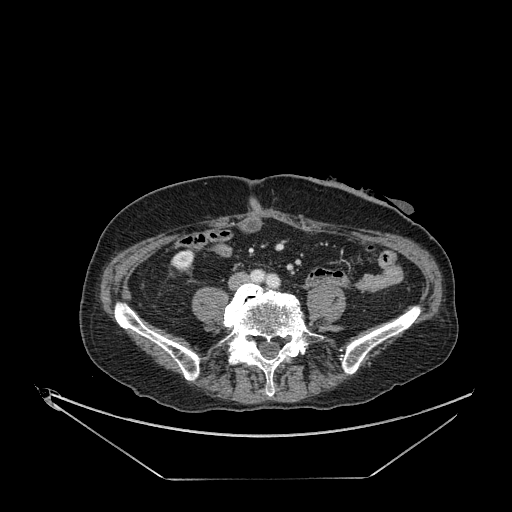

Image size 512x512; Abdomen; Computed tomography
kidney:
  - box=[172, 250, 193, 269]